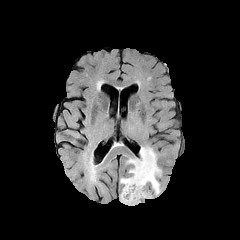
FLAIR MR image.
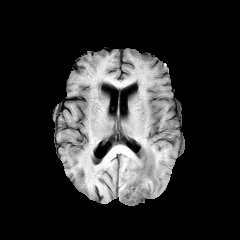
T1-weighted magnetic resonance of the same slice.
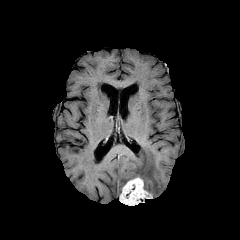
Post-contrast T1-weighted magnetic resonance.
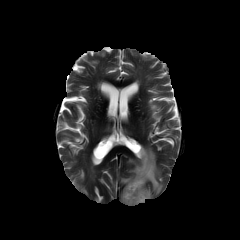
T2-weighted magnetic resonance.
Brain
The enhancing tumor is bounded by rect(120, 176, 152, 205). The edema lies within rect(120, 146, 161, 195).